FLAIR MRI.
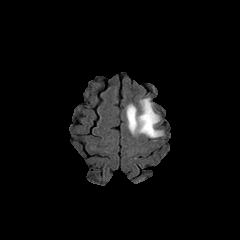
T1-weighted magnetic resonance.
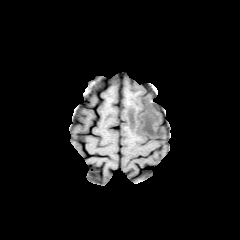
Post-contrast T1-weighted MR.
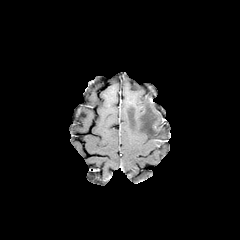
T2-weighted magnetic resonance.
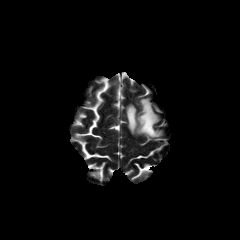
Brain
The edema appears at left=126, top=98, right=163, bottom=137.